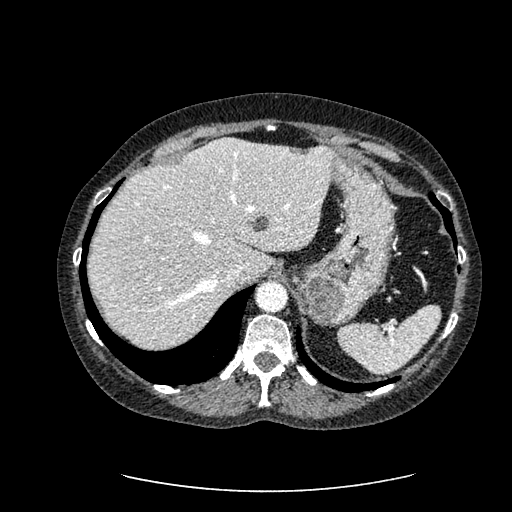

Computed tomography, Abdomen, Image size 512x512

Liver — region(88, 138, 334, 347).
Focal liver lesion — region(287, 147, 311, 155); region(251, 215, 268, 231).